Image size 240x240 | Head
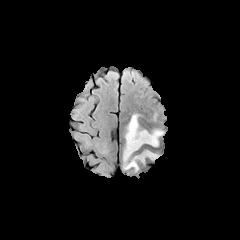
FLAIR MR image.
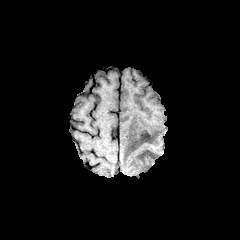
T1-weighted MRI.
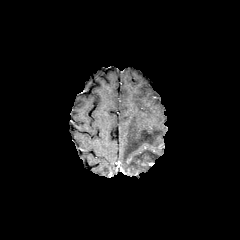
Post-contrast T1-weighted MR image of the same slice.
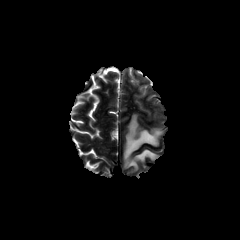
T2-weighted MR.
2 edema regions appear at (x1=124, y1=114, x2=163, y2=161), (x1=125, y1=150, x2=159, y2=169).